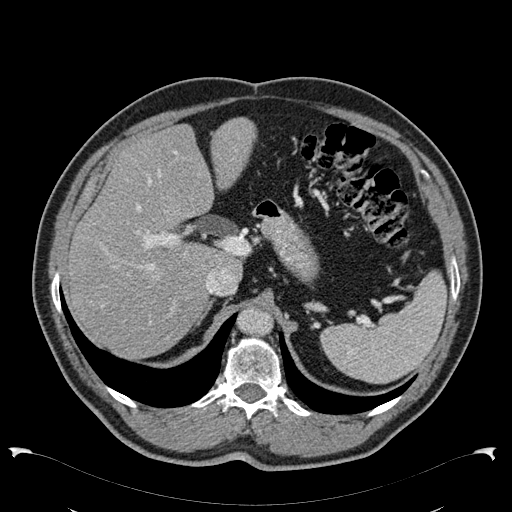 Image size 512x512 | CT scan slice
liver:
  - l=211, t=118, r=255, b=189
  - l=67, t=123, r=242, b=357